FLAIR MR image.
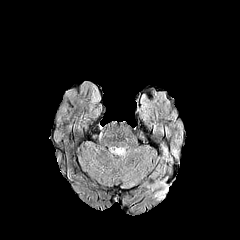
T1-weighted MRI.
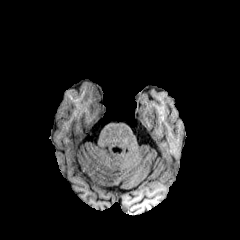
Post-contrast T1-weighted MR image.
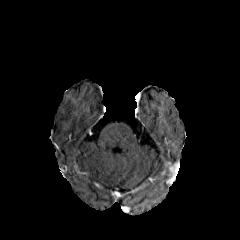
T2-weighted MR image.
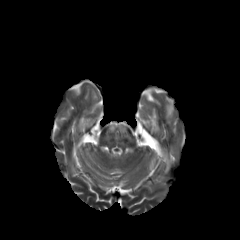
240x240 px | Head
<segmentation>
  <edema>(160, 156, 171, 172), (149, 174, 164, 182)</edema>
</segmentation>